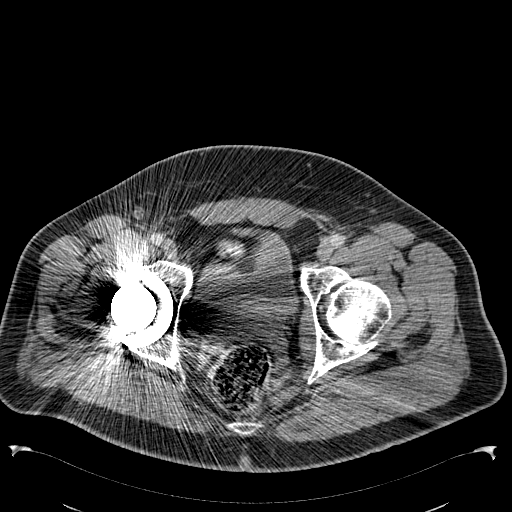
Computed tomography | Image size 512x512
Urinary bladder: 231:240:242:247, 195:224:300:324.